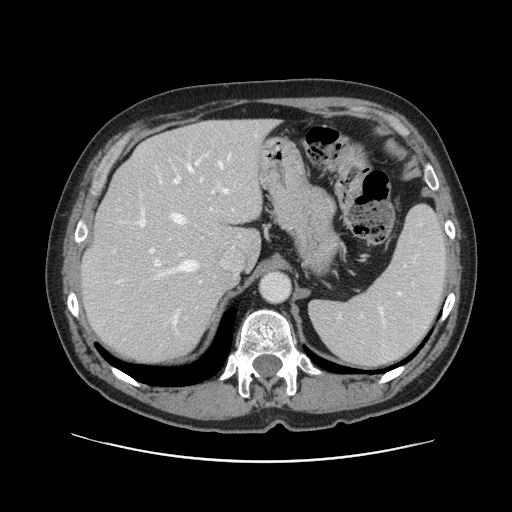 512x512. CT. Liver.

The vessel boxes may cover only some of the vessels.
The largest 15 hepatic vessel regions (of 18) are bounded by [141, 209, 144, 215], [138, 218, 144, 226], [219, 162, 222, 167], [160, 179, 161, 182], [222, 189, 227, 192], [187, 164, 191, 170], [174, 176, 180, 183], [150, 249, 153, 251], [195, 158, 200, 165], [118, 280, 122, 281], [172, 214, 184, 223], [177, 260, 197, 270], [155, 260, 159, 265], [228, 154, 230, 158], [173, 317, 176, 325].